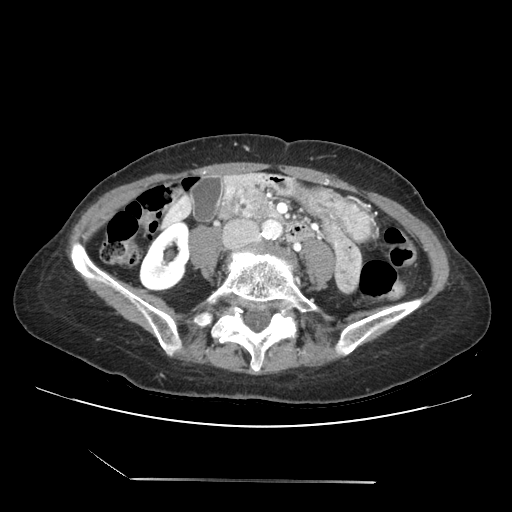

CT slice, Image size 512x512
• pancreas: bbox=[216, 174, 294, 221]